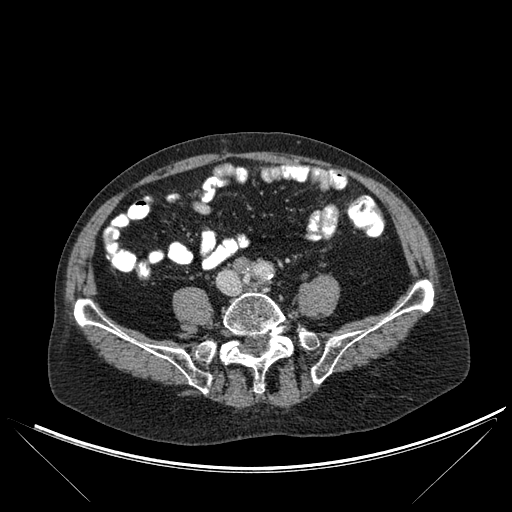 Computed tomography
5 bone regions are located at left=196, top=341, right=215, bottom=361; left=220, top=293, right=293, bottom=392; left=74, top=299, right=211, bottom=393; left=311, top=280, right=433, bottom=383; left=298, top=329, right=314, bottom=348.